512x512 px, CT image

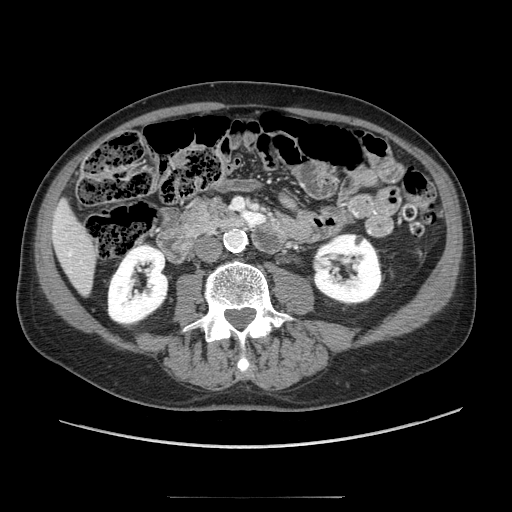

The pancreas is at region(191, 199, 246, 236).